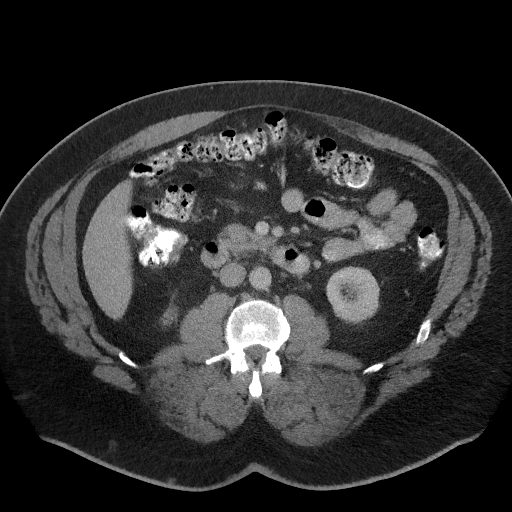 CT, 512x512 px
Pancreas — {"x1": 222, "y1": 224, "x2": 258, "y2": 249}.